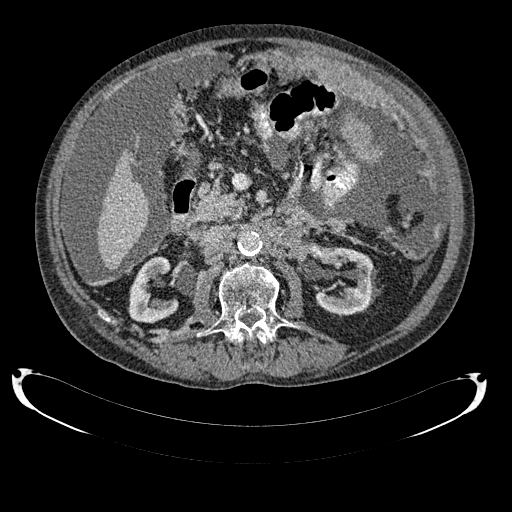

CT
2 kidney regions appear at rect(316, 248, 372, 314); rect(129, 257, 177, 322). The liver is at rect(97, 149, 148, 269).